512x512 | Liver | CT scan slice

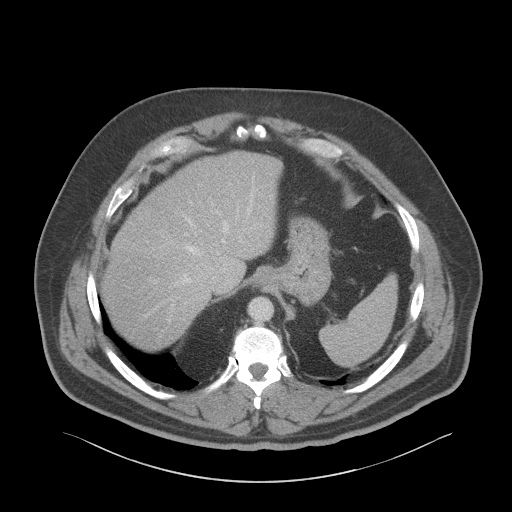 <segmentation>
  <liver>(left=103, top=152, right=280, bottom=349)</liver>
</segmentation>